CT scan slice, Image size 512x512
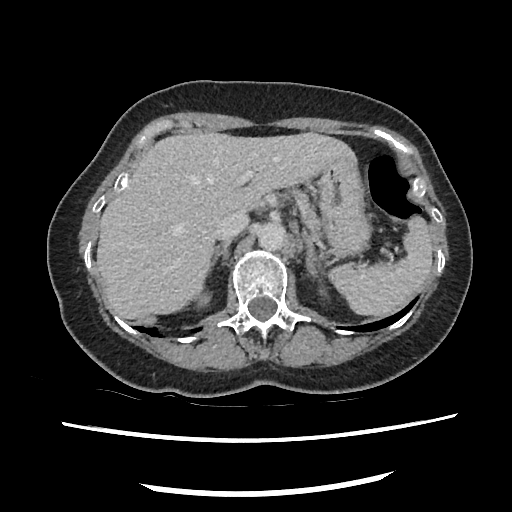

The pancreas lies within (x1=291, y1=193, x2=319, y2=229).